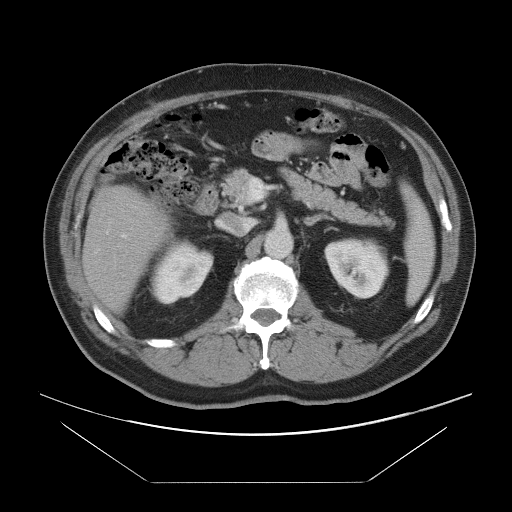 CT scan slice. 512x512.

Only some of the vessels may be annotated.
* hepatic vessel: (left=122, top=234, right=126, bottom=237)